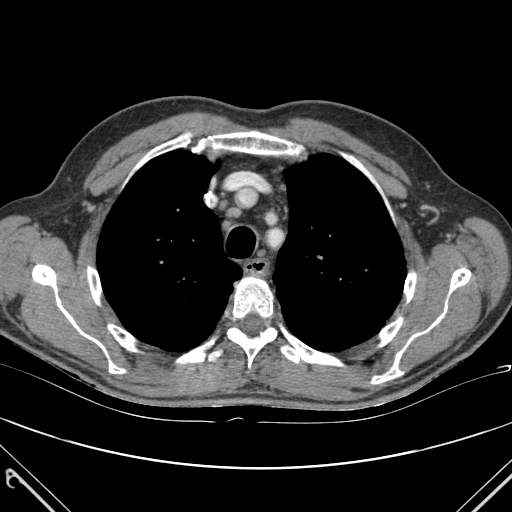
Image size 512x512. CT slice.

lung:
  - x1=97 y1=150 x2=241 y2=351
  - x1=273 y1=153 x2=405 y2=351
bone:
  - x1=404 y1=273 x2=415 y2=301
  - x1=87 y1=267 x2=101 y2=304
  - x1=176 y1=340 x2=213 y2=363
  - x1=343 y1=154 x2=373 y2=181
  - x1=227 y1=328 x2=276 y2=367
  - x1=371 y1=301 x2=447 y2=383
  - x1=379 y1=318 x2=402 y2=346
  - x1=281 y1=328 x2=342 y2=365
  - x1=108 y1=324 x2=136 y2=351
  - x1=233 y1=277 x2=272 y2=317
  - x1=209 y1=352 x2=219 y2=360
  - x1=32 y1=265 x2=125 y2=373
  - x1=449 y1=268 x2=470 y2=294
  - x1=135 y1=133 x2=193 y2=168
  - x1=192 y1=131 x2=301 y2=154